CT. 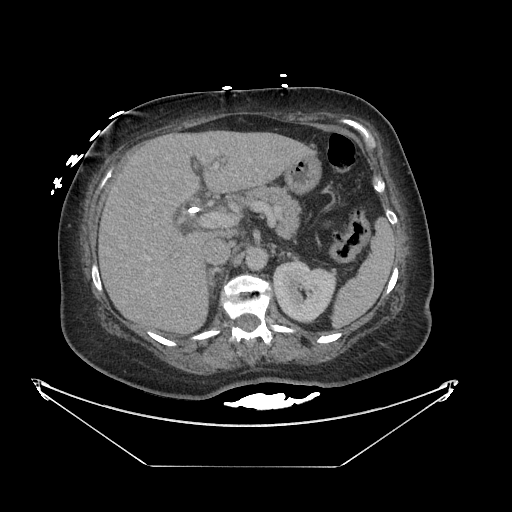 <segmentation>
  <pancreas>251, 187, 300, 238</pancreas>
</segmentation>